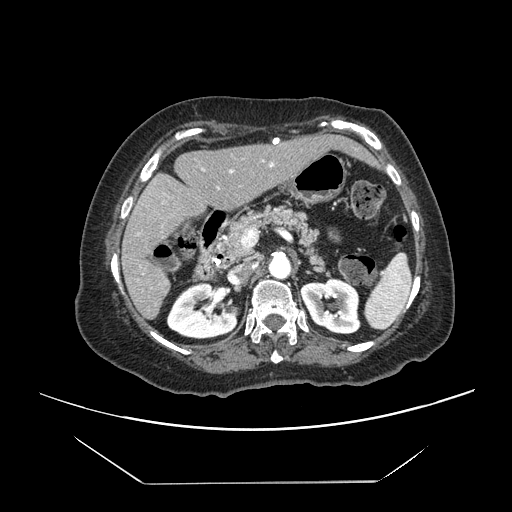
512x512, CT image

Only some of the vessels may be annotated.
* hepatic vessel: <bbox>230, 170, 232, 171</bbox>, <bbox>241, 228, 256, 247</bbox>